Slice index 78. CT.
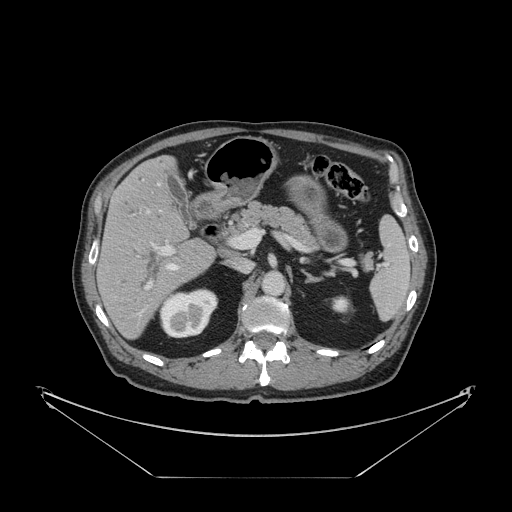 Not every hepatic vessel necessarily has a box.
7 hepatic vessel regions are located at (left=231, top=229, right=262, bottom=247), (left=167, top=264, right=177, bottom=269), (left=147, top=210, right=149, bottom=212), (left=151, top=242, right=174, bottom=256), (left=137, top=310, right=143, bottom=316), (left=157, top=184, right=159, bottom=185), (left=145, top=282, right=150, bottom=289).